Liver, 512x512 px, CT
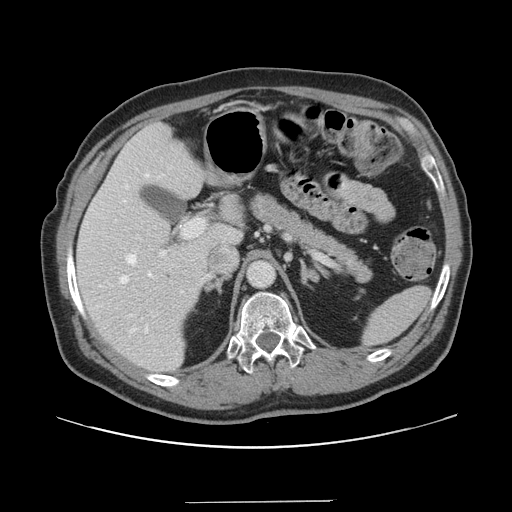 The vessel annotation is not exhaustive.
hepatic_vessel:
  - l=181, t=218, r=204, b=237
  - l=126, t=255, r=135, b=264
  - l=120, t=276, r=127, b=282
  - l=145, t=325, r=147, b=332
  - l=145, t=174, r=149, b=176
  - l=148, t=273, r=151, b=275
  - l=129, t=327, r=136, b=333
  - l=126, t=186, r=127, b=187
  - l=159, t=251, r=165, b=256
  - l=181, t=291, r=182, b=292